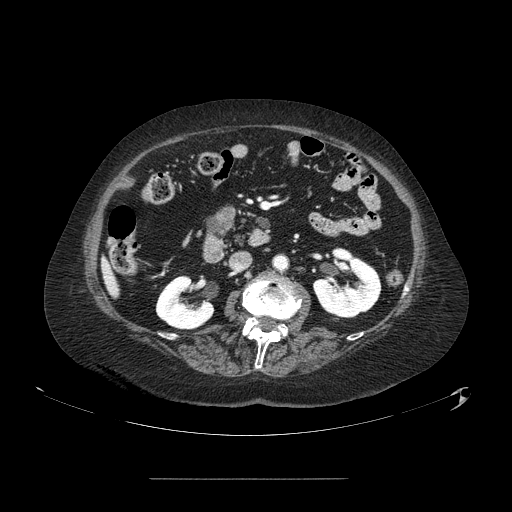

CT scan slice, 512x512

Findings:
- pancreatic tumor: [206, 211, 232, 236]
- pancreas: [217, 208, 234, 222]